CT slice. 512x512. 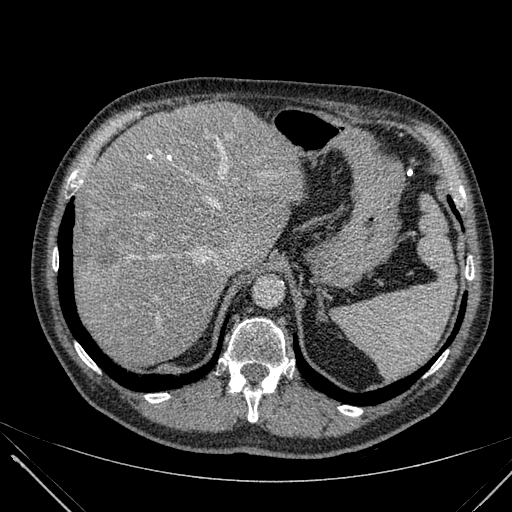

The liver is at (73, 103, 304, 367). 2 liver lesion regions appear at (97, 240, 118, 270), (117, 226, 126, 237).